CT image, 512x512 px

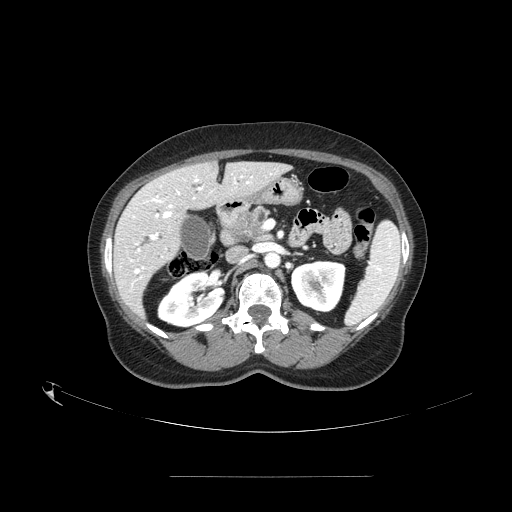 The pancreas is located at 234 206 269 240.